512x512 px. Field of view 412 mm wide, 5.00 mm slice spacing. CT slice. Abdomen.

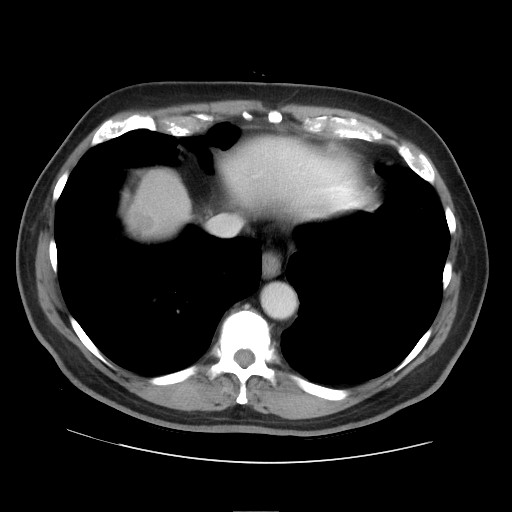

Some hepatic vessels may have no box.
Liver tumor = l=129, t=209, r=157, b=235.